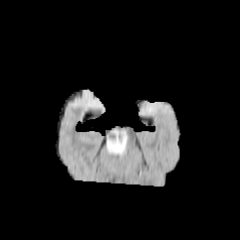
FLAIR MRI.
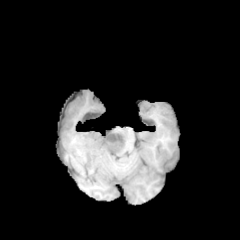
T1-weighted MR of the same slice.
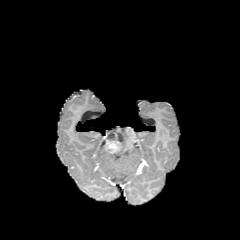
Post-contrast T1-weighted MRI.
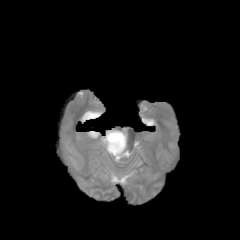
T2-weighted MRI of the same slice.
Head.
Non-enhancing tumor core = l=107, t=132, r=115, b=139; l=116, t=133, r=124, b=153.
Edema = l=104, t=127, r=128, b=155.
Enhancing tumor = l=105, t=135, r=119, b=153.